Head | Slice index 72 | Field of view 240x240 mm
FLAIR MR image.
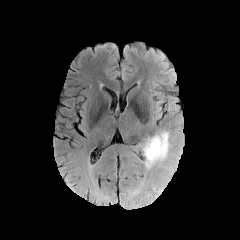
T1-weighted MR image.
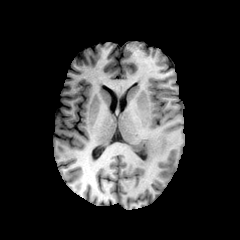
Post-contrast T1-weighted MR image.
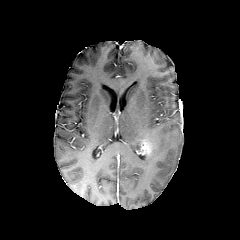
T2-weighted magnetic resonance.
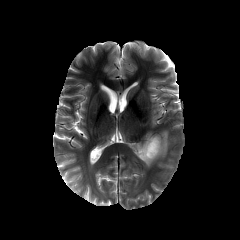
enhancing tumor: bbox=[141, 142, 151, 155] | edema: bbox=[143, 131, 171, 169]